CT scan slice. Field of view 360 mm wide, 0.80 mm slice spacing. Image size 512x512. Slice index 162.

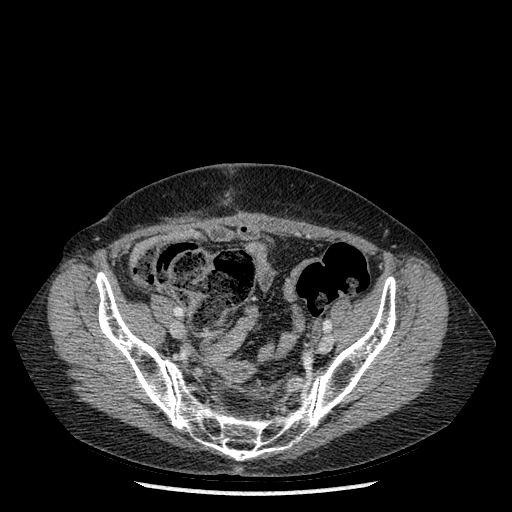 Bone at 95, 272, 395, 460.